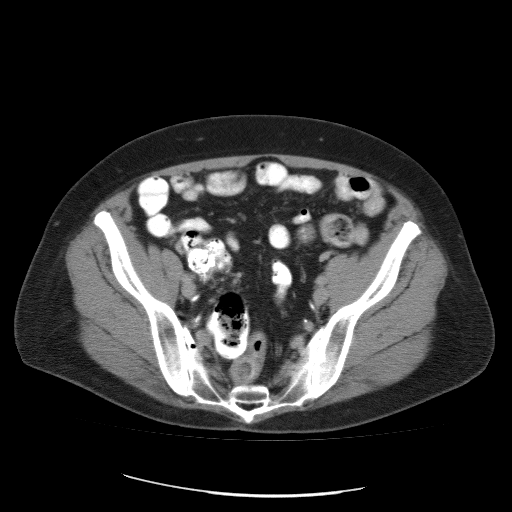 CT scan slice. 512x512.
colon_tumor:
  - bbox(246, 332, 265, 356)